Slice 506 of 733, CT slice, 512x512
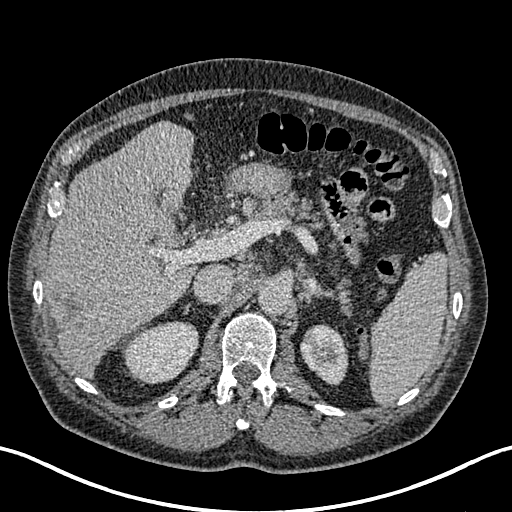 liver lesion: <box>149,181,170,201</box>, <box>53,284,95,327</box>, <box>168,235,177,242</box> | kidney: <box>126,322,197,382</box>, <box>301,325,346,383</box> | liver: <box>45,122,196,376</box>